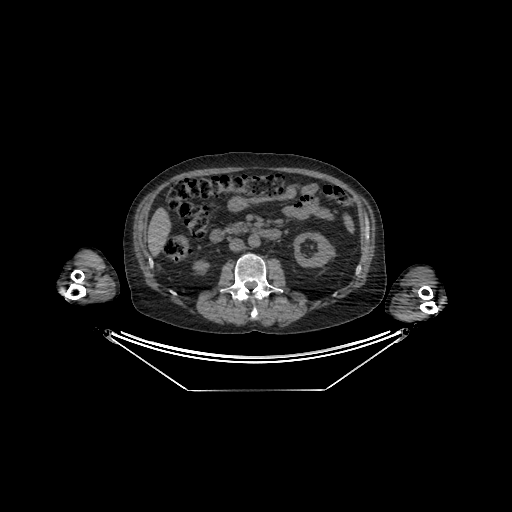 512x512 px, CT scan slice
liver:
  - x1=148 y1=208 x2=170 y2=255
kidney:
  - x1=293 y1=232 x2=335 y2=267
  - x1=192 y1=259 x2=209 y2=275